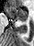 Image size 34x46. MR. Medial temporal lobe.

* anterior hippocampus: [5,7,27,20]
* posterior hippocampus: [21,21,25,21]